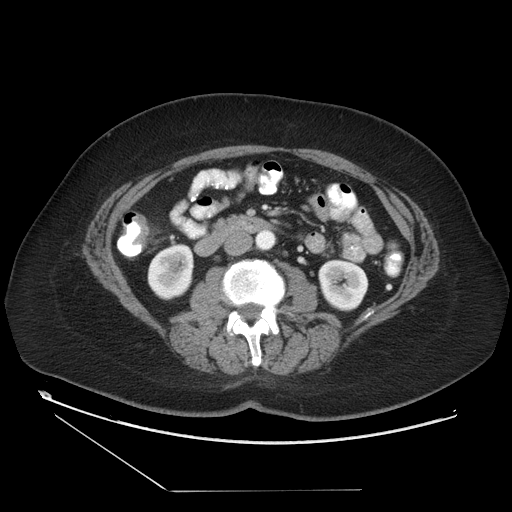
CT scan slice | Image size 512x512
{
  "colon_tumor": [
    "left=132, top=215, right=148, bottom=244"
  ]
}